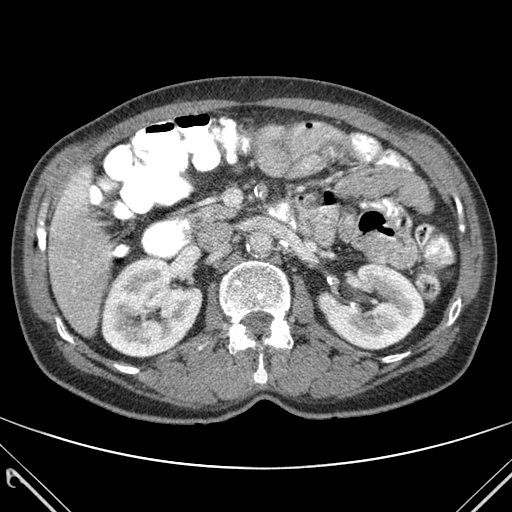 CT scan slice. Abdomen. Bone: bounding box bbox(254, 354, 266, 382); bbox(115, 365, 138, 373); bbox(220, 261, 292, 352); bbox(383, 353, 407, 361); bbox(449, 299, 460, 324); bbox(37, 221, 45, 250); bbox(56, 318, 72, 342).
Kidney: bounding box bbox(103, 259, 201, 356); bbox(320, 265, 423, 348).
Liver: bounding box bbox(49, 171, 113, 335).